FLAIR magnetic resonance.
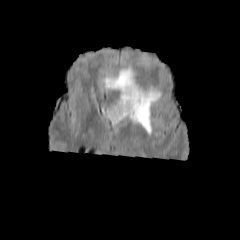
T1-weighted magnetic resonance.
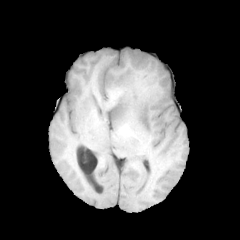
Post-contrast T1-weighted MR image.
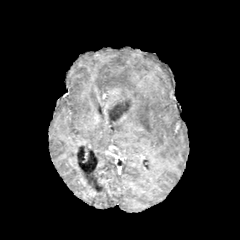
T2-weighted MR image.
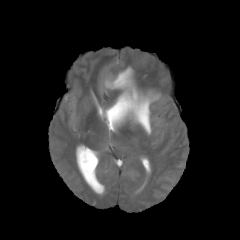
{
  "edema": [
    "104 67 161 132"
  ],
  "non-enhancing_tumor_core": [
    "108 99 131 121"
  ]
}